CT scan slice | Abdomen 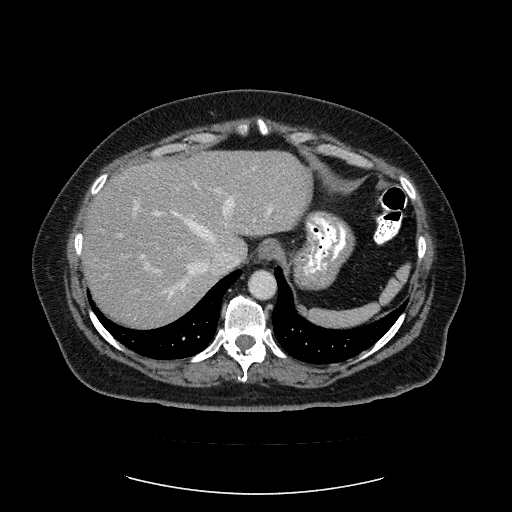

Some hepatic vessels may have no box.
partial: true
hepatic_vessel:
  # 15 of 17 shown
  - {"x1": 145, "y1": 263, "x2": 160, "y2": 271}
  - {"x1": 185, "y1": 215, "x2": 214, "y2": 240}
  - {"x1": 270, "y1": 227, "x2": 287, "y2": 230}
  - {"x1": 133, "y1": 200, "x2": 139, "y2": 217}
  - {"x1": 165, "y1": 280, "x2": 185, "y2": 300}
  - {"x1": 171, "y1": 211, "x2": 178, "y2": 214}
  - {"x1": 224, "y1": 198, "x2": 233, "y2": 215}
  - {"x1": 117, "y1": 233, "x2": 123, "y2": 235}
  - {"x1": 141, "y1": 254, "x2": 145, "y2": 258}
  - {"x1": 199, "y1": 263, "x2": 207, "y2": 270}
  - {"x1": 215, "y1": 188, "x2": 221, "y2": 192}
  - {"x1": 266, "y1": 205, "x2": 273, "y2": 215}
  - {"x1": 195, "y1": 183, "x2": 197, "y2": 187}
  - {"x1": 154, "y1": 211, "x2": 161, "y2": 214}
  - {"x1": 188, "y1": 265, "x2": 197, "y2": 275}